FLAIR MRI.
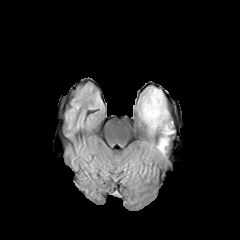
T1-weighted MRI.
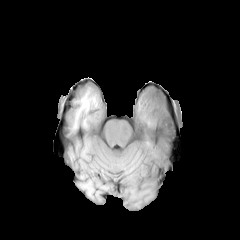
Post-contrast T1-weighted MRI.
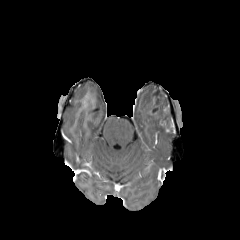
T2-weighted MR.
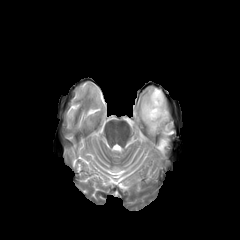
Head
The non-enhancing tumor core is bounded by (147, 87, 173, 133). 2 edema regions appear at (151, 131, 170, 158), (136, 86, 160, 136).